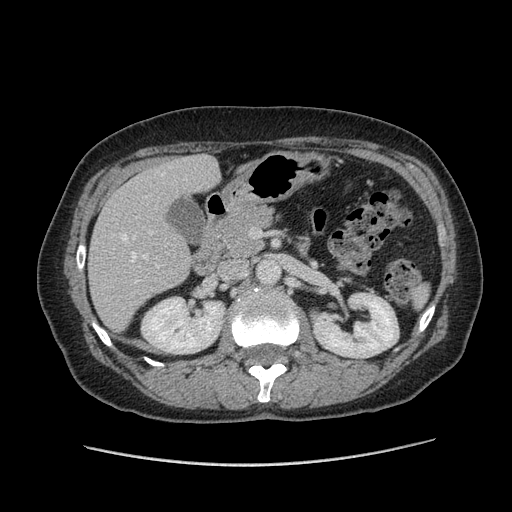 Abdomen. Computed tomography. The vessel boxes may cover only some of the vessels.
hepatic vessel: left=149, top=231, right=151, bottom=234